Slice 25/84, CT scan slice 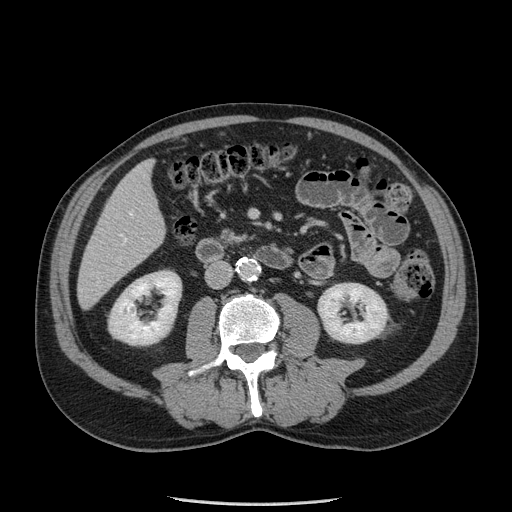
Segmented structures:
* pancreas: 220, 228, 246, 244